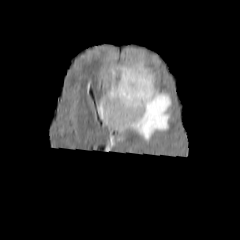
FLAIR MR image.
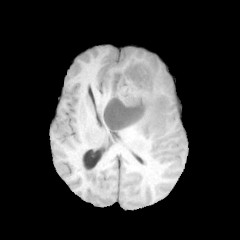
Same slice, T1-weighted MR image.
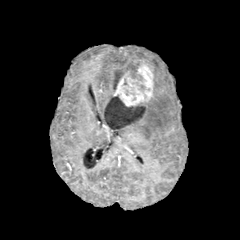
Post-contrast T1-weighted MR.
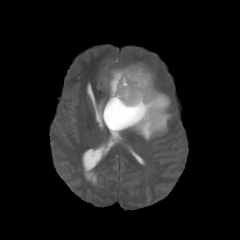
T2-weighted MRI.
240x240 px.
Edema = box(108, 62, 141, 98); box(124, 86, 171, 139).
Enhancing tumor = box(114, 64, 154, 106).
Non-enhancing tumor core = box(103, 94, 146, 129); box(112, 67, 142, 89); box(131, 82, 146, 90).